Brain | Slice 91/155
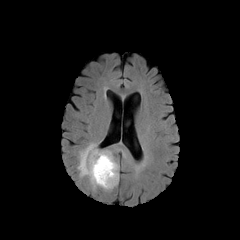
FLAIR MR image.
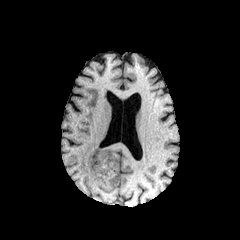
T1-weighted MR of the same slice.
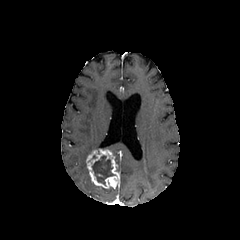
Same slice, post-contrast T1-weighted MRI.
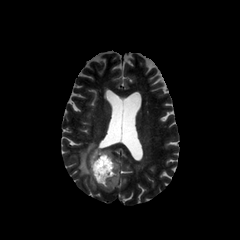
Same slice, T2-weighted magnetic resonance.
The enhancing tumor is located at [86, 149, 120, 188]. The non-enhancing tumor core lies within [92, 155, 115, 186]. The edema is bounded by [77, 142, 97, 191].